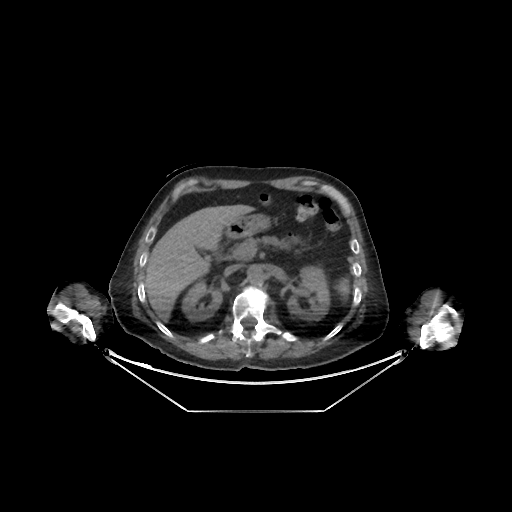

Liver | CT
liver:
  - 141, 205, 266, 318
kidney:
  - 287, 262, 332, 321
  - 181, 279, 224, 322